512x512. Computed tomography. Slice 63 of 161. 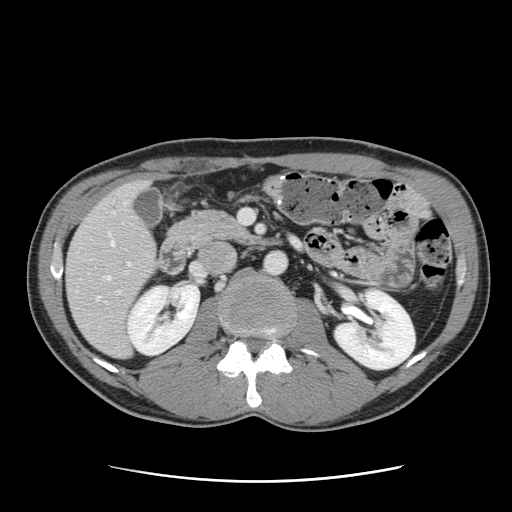 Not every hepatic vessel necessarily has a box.
6 hepatic vessel regions are bounded by bbox(110, 239, 113, 245); bbox(97, 297, 99, 299); bbox(118, 291, 119, 292); bbox(103, 276, 110, 279); bbox(127, 262, 130, 264); bbox(124, 203, 126, 204).